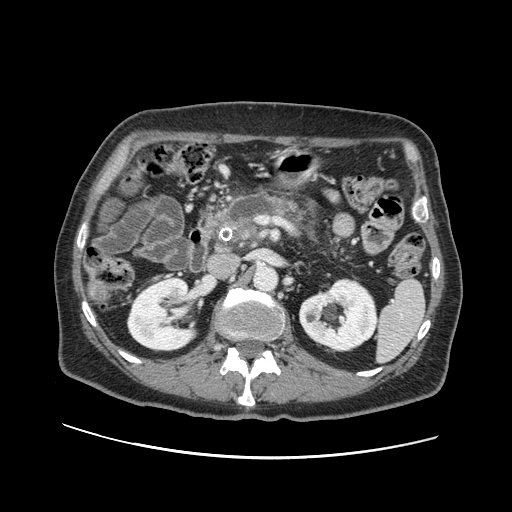

CT scan slice, Image size 512x512
pancreas: (199,191,361,275)